CT scan slice.
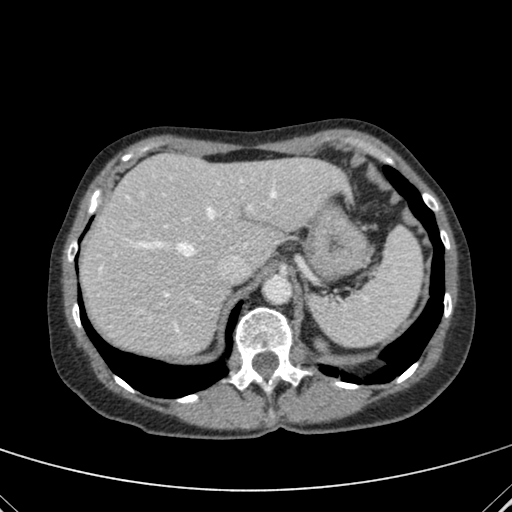
liver: (81, 153, 345, 354)